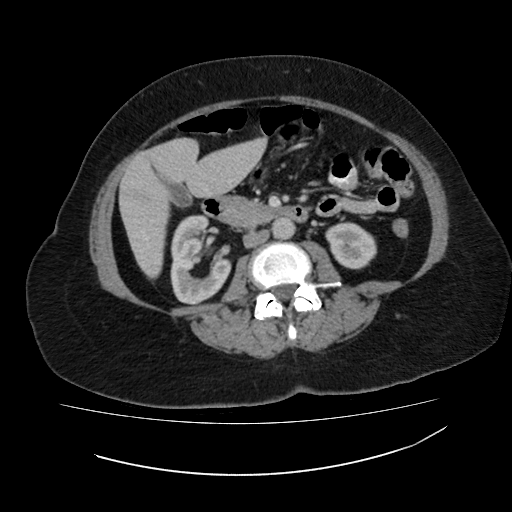
CT image; Abdomen
Hepatic lesion = (left=122, top=187, right=151, bottom=209).
Kidney = (left=171, top=215, right=230, bottom=303), (left=326, top=223, right=376, bottom=268).
Liver = (left=120, top=138, right=265, bottom=276).